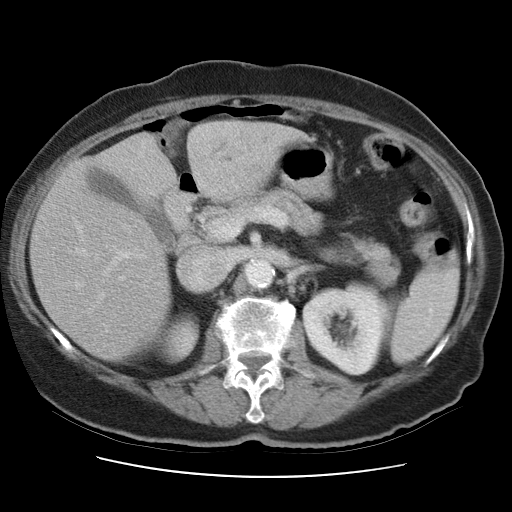

Abdomen, Computed tomography, 512x512
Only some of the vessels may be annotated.
<segmentation>
  <hepatic_vessel>(left=105, top=268, right=109, bottom=272), (left=113, top=253, right=128, bottom=264), (left=209, top=221, right=227, bottom=237), (left=136, top=254, right=144, bottom=257)</hepatic_vessel>
  <liver_tumor>(left=210, top=134, right=259, bottom=162)</liver_tumor>
</segmentation>